Head. Field of view 240x240 mm. Slice 89 of 155.
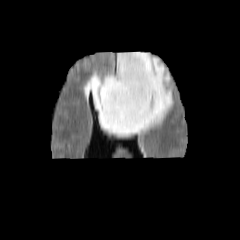
FLAIR MR.
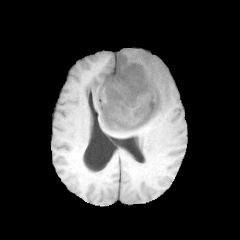
Same slice, T1-weighted MR image.
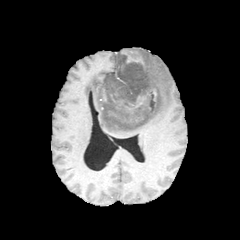
Post-contrast T1-weighted MR.
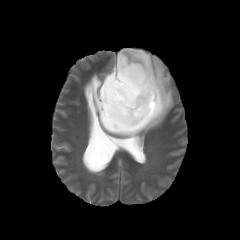
Same slice, T2-weighted MRI.
The non-enhancing tumor core is bounded by box(112, 49, 157, 127). The edema lies within box(90, 52, 173, 135). The enhancing tumor is at box(127, 55, 142, 63).